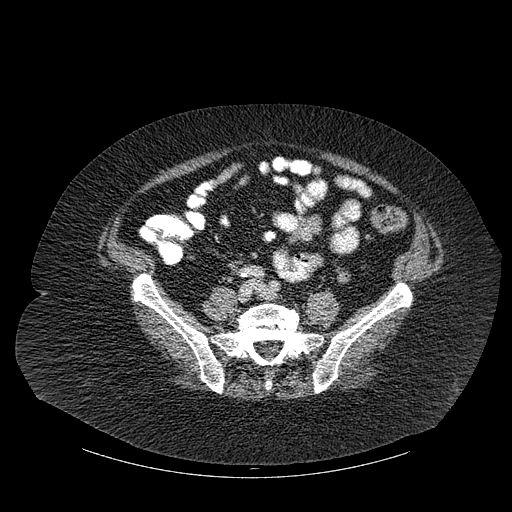
CT slice.
bone: x1=132, y1=274, x2=323, y2=393; x1=313, y1=283, x2=411, y2=393; x1=265, y1=372, x2=272, y2=389